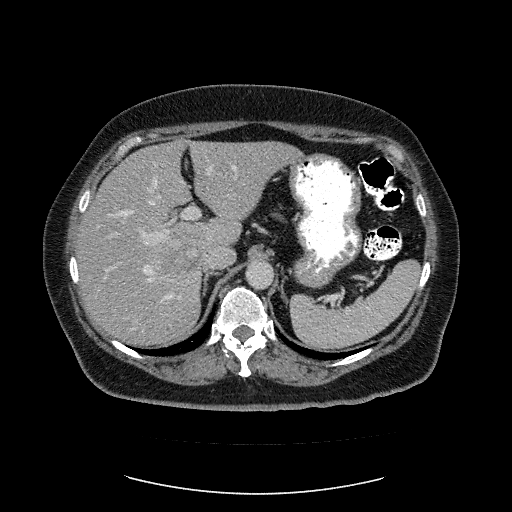 CT slice, Abdomen, 512x512
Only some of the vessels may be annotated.
Segmented structures:
* hepatic vessel: 179 295 180 298, 105 264 118 278, 131 328 134 329, 109 210 131 216, 153 178 157 186, 141 231 164 243, 183 206 200 218, 232 166 236 169, 150 201 154 204, 144 265 153 281, 181 181 183 182, 166 292 173 298, 107 232 117 237, 149 188 152 191, 206 166 212 173
* liver tumor: 162 246 205 275